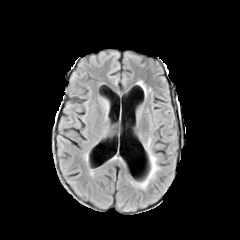
FLAIR magnetic resonance.
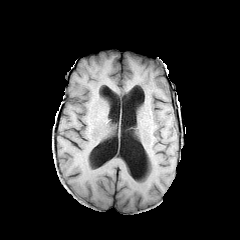
Same slice, T1-weighted MR image.
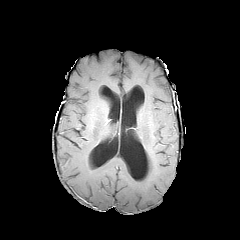
Same slice, post-contrast T1-weighted magnetic resonance.
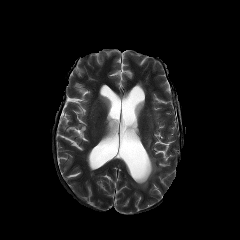
T2-weighted magnetic resonance.
240x240.
Edema: (x1=136, y1=138, x2=160, y2=189).